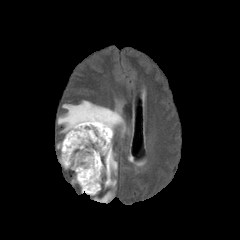
FLAIR MR image.
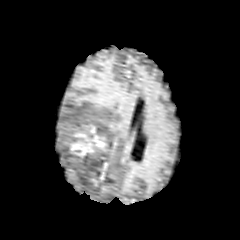
T1-weighted MR image.
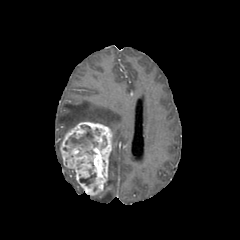
Post-contrast T1-weighted MRI of the same slice.
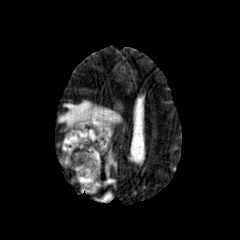
T2-weighted MRI.
Brain; 240x240 px
3 edema regions are bounded by 94:192:113:203, 105:152:117:187, 58:100:125:133. 2 non-enhancing tumor core regions appear at 71:125:98:145, 80:174:94:184. The enhancing tumor appears at 59:120:113:195.